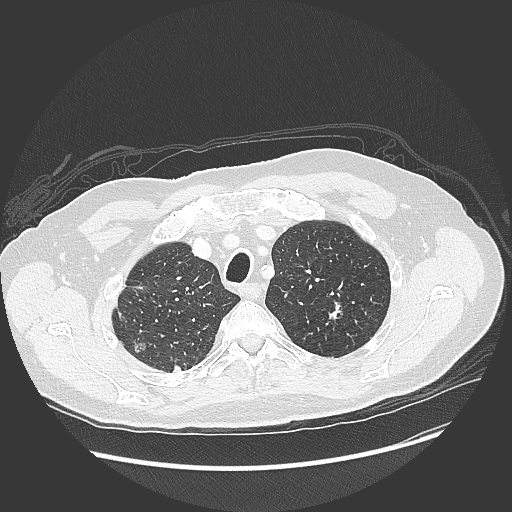

Lung, CT, 512x512 px
2 lung tumor regions are bounded by <bbox>130, 285, 145, 289</bbox>, <bbox>116, 306, 121, 318</bbox>.